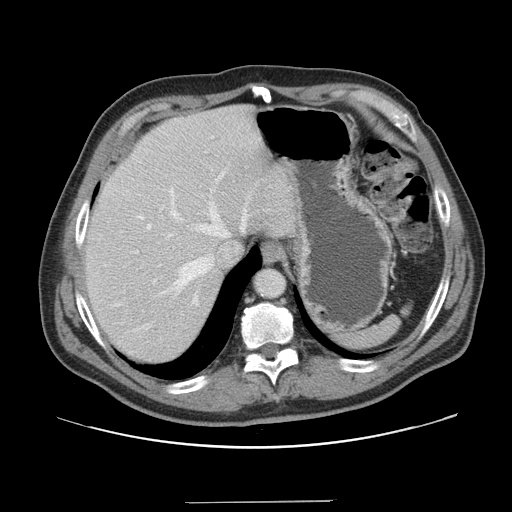
CT slice
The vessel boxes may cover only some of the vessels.
12 hepatic vessel regions appear at box=[138, 216, 143, 218]; box=[241, 209, 246, 230]; box=[147, 224, 150, 228]; box=[174, 258, 211, 290]; box=[161, 206, 163, 209]; box=[163, 291, 165, 292]; box=[170, 208, 181, 219]; box=[135, 251, 137, 252]; box=[194, 296, 196, 301]; box=[170, 188, 173, 204]; box=[153, 280, 155, 282]; box=[196, 202, 228, 236].